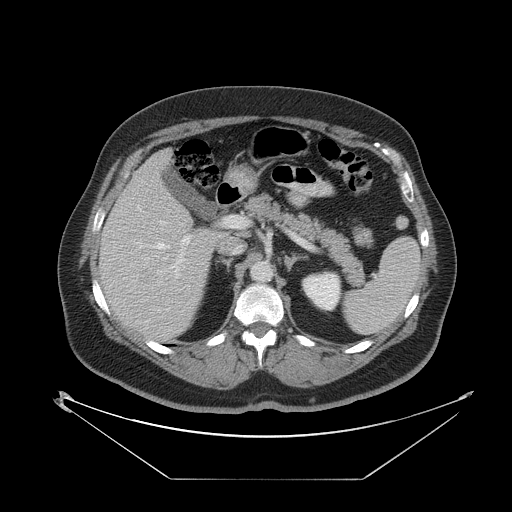
Liver, CT scan slice, 512x512

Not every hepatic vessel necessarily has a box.
The liver tumor appears at box=[141, 269, 156, 283]. 7 hepatic vessel regions are located at box=[164, 255, 167, 259]; box=[171, 233, 191, 277]; box=[155, 243, 169, 251]; box=[137, 205, 140, 209]; box=[159, 221, 166, 223]; box=[154, 307, 159, 310]; box=[184, 230, 185, 232].